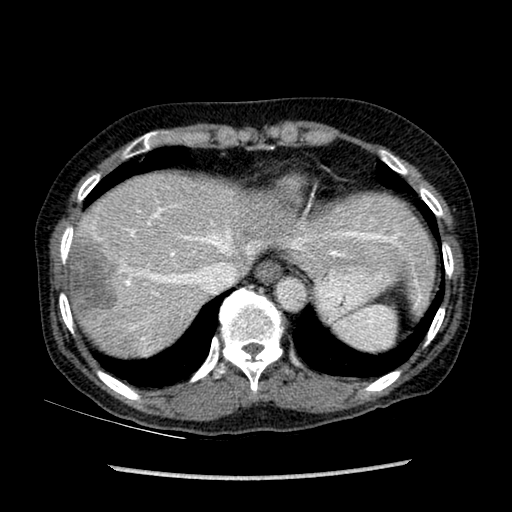 CT slice
{"liver": ["(x1=72, y1=171, x2=434, y2=357)"], "liver_lesion": ["(x1=70, y1=234, x2=119, y2=315)"]}